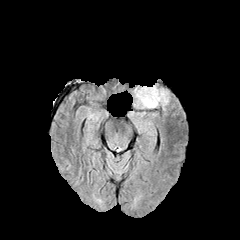
FLAIR MR.
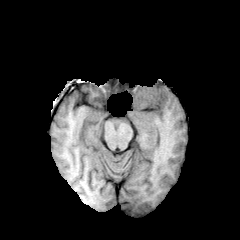
Same slice, T1-weighted magnetic resonance.
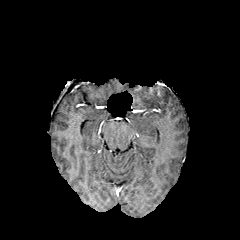
Post-contrast T1-weighted MR image of the same slice.
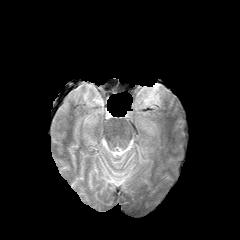
T2-weighted MR.
Head
* edema: l=135, t=85, r=165, b=107